Image width 200 mm. 320x320 px. Prostate.
T2-weighted MR image.
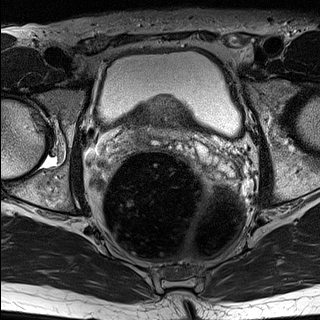
ADC MRI.
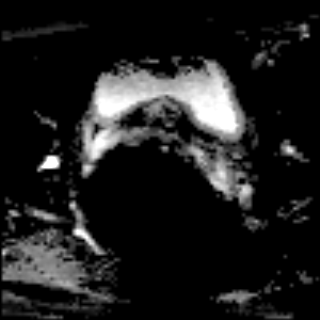
Prostate transition zone — 146 104 179 134.